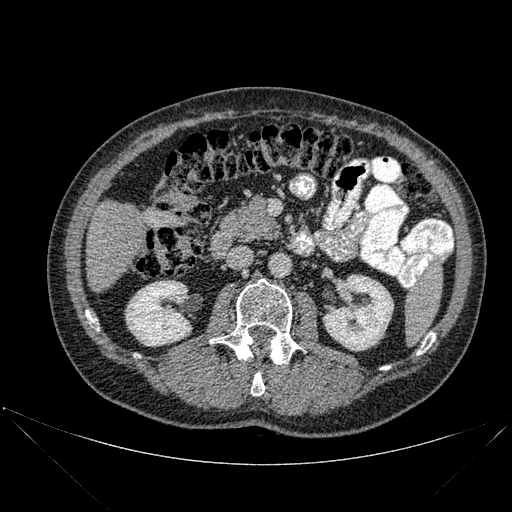

CT scan slice

<segmentation>
  <liver>l=86, t=202, r=146, b=291</liver>
  <bone>l=251, t=372, r=264, b=395; l=86, t=311, r=95, b=327; l=417, t=333, r=435, b=354; l=210, t=279, r=301, b=364</bone>
  <kidney>l=126, t=281, r=191, b=345; l=323, t=275, r=393, b=350</kidney>
</segmentation>